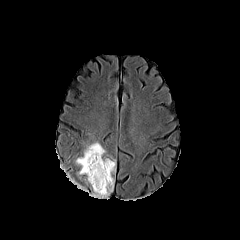
FLAIR MR image.
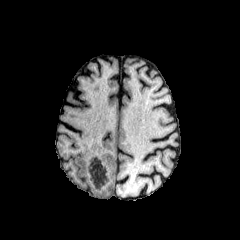
T1-weighted MR image.
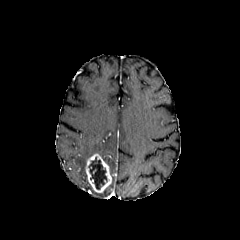
Post-contrast T1-weighted MRI.
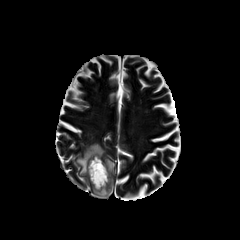
T2-weighted MRI of the same slice.
Head
Non-enhancing tumor core at [88,156,108,190].
Enhancing tumor at [84,154,111,192].
Edema at [76,143,104,174], [106,160,114,172], [95,180,113,197].